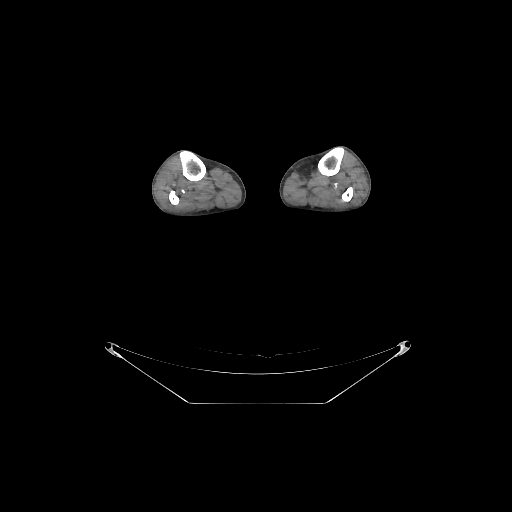 CT image. 512x512. bone: 169:190:178:204, 318:147:343:176, 180:151:205:181, 342:187:352:201